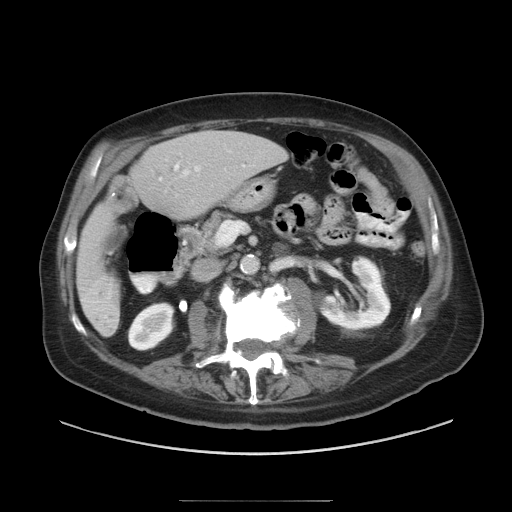
CT; 512x512 px; Liver

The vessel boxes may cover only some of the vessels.
Hepatic vessel at <bbox>183, 169, 189, 176</bbox>, <bbox>243, 165, 244, 166</bbox>, <bbox>195, 166, 200, 170</bbox>, <bbox>225, 168, 226, 170</bbox>, <bbox>216, 221, 237, 244</bbox>, <bbox>228, 150, 230, 151</bbox>, <bbox>175, 163, 179, 170</bbox>, <bbox>160, 178, 162, 180</bbox>.
Liver tumor at <bbox>99, 316, 114, 332</bbox>.